Medial temporal lobe, MR image 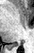
The posterior hippocampus lies within region(12, 43, 20, 46).